Computed tomography. Field of view 400x400 mm. Slice index 321.
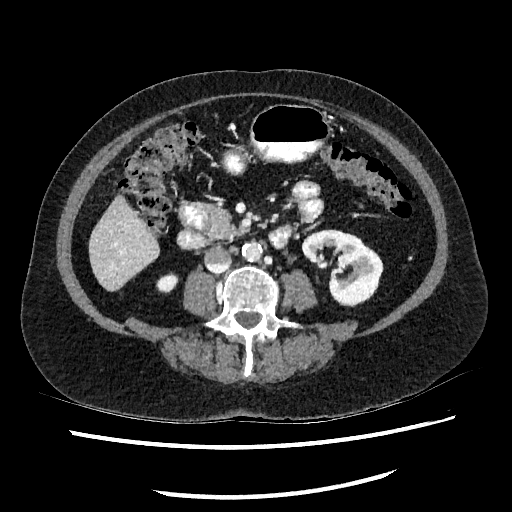
liver: l=89, t=196, r=157, b=290 | kidney: l=158, t=276, r=175, b=290; l=303, t=230, r=381, b=304